Abdomen; CT slice; Slice 145/276; Field of view 343 mm wide, 1.50 mm slice spacing 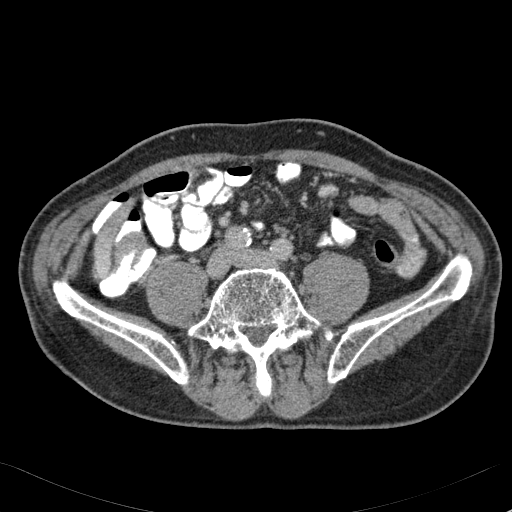
Liver at bbox=[94, 239, 110, 272].